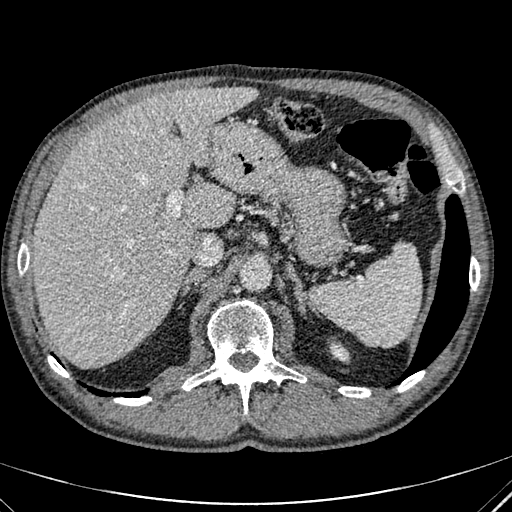
CT image
liver: left=35, top=86, right=257, bottom=366 | focal liver lesion: left=161, top=93, right=171, bottom=105 | kidney: left=334, top=346, right=346, bottom=358